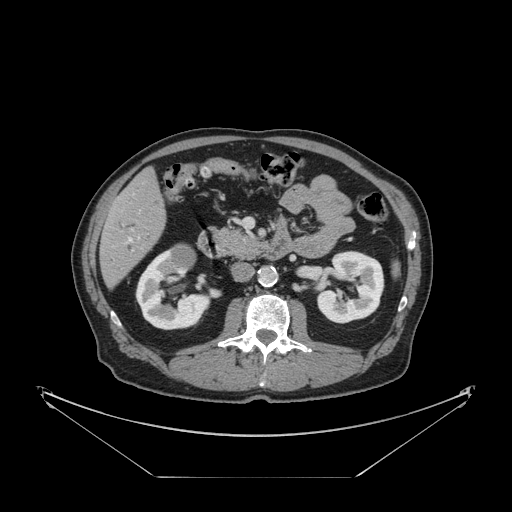 CT. Liver. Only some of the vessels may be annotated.
Hepatic vessel: <bbox>131, 229, 132, 230</bbox>, <bbox>126, 238, 131, 242</bbox>.